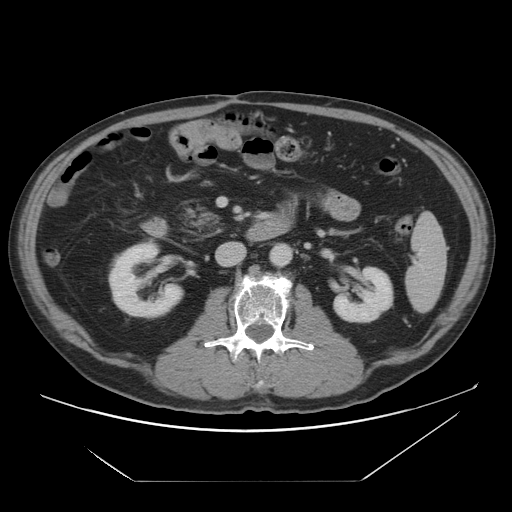

CT. Abdomen. {
  "kidney": [
    "[x1=334, y1=268, x2=391, y2=321]",
    "[x1=110, y1=244, x2=180, y2=315]"
  ]
}